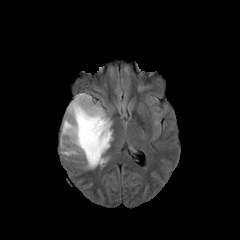
FLAIR magnetic resonance.
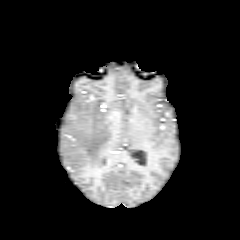
T1-weighted MR.
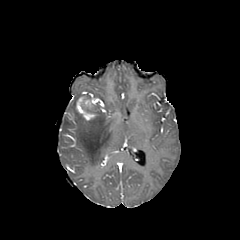
Post-contrast T1-weighted MR image of the same slice.
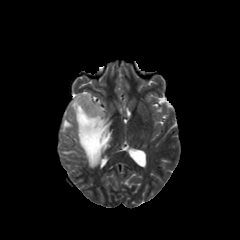
Same slice, T2-weighted MR.
Image size 240x240; Head
The enhancing tumor appears at (left=76, top=97, right=97, bottom=120). 2 edema regions are located at (left=61, top=150, right=78, bottom=155), (left=60, top=93, right=112, bottom=168).